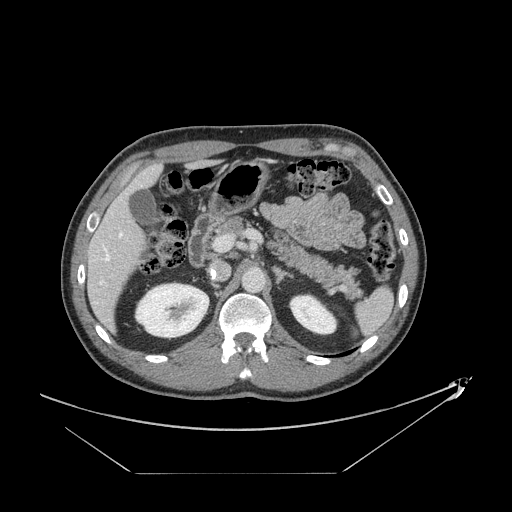

CT scan slice
{"pancreas": ["[x1=217, y1=217, x2=247, y2=236]", "[x1=269, y1=237, x2=359, y2=297]"]}